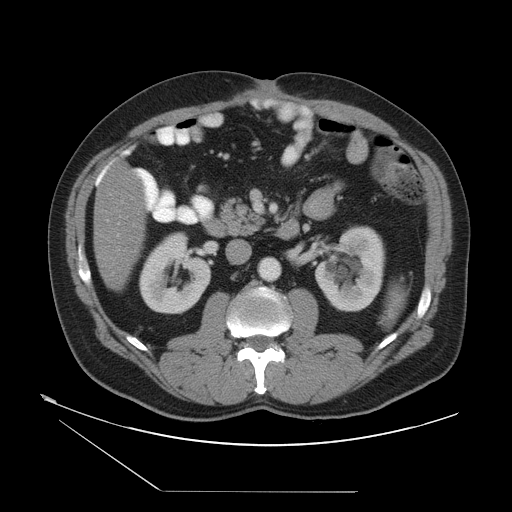 CT scan slice.

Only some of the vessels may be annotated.
hepatic_vessel:
  - <box>116,234,118,236</box>